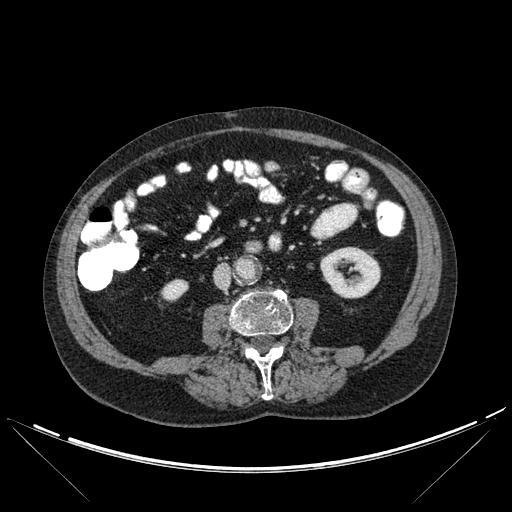
CT slice, Abdomen
2 kidney regions appear at <box>162,280,187,300</box>, <box>321,247,379,297</box>. 2 bone regions are located at <box>244,345,283,399</box>, <box>230,290,292,335</box>.